MR
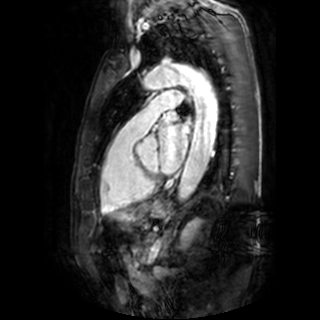 {
  "left_atrium": [
    "bbox(166, 111, 177, 120)",
    "bbox(159, 123, 189, 174)"
  ]
}